Liver; CT image 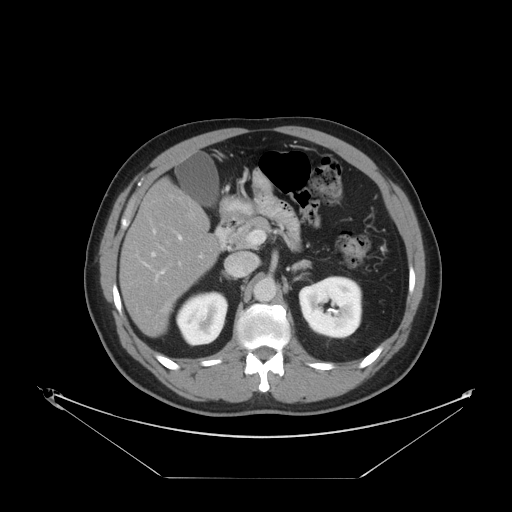
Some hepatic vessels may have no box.
5 hepatic vessel regions are bounded by 155:276:157:280, 161:271:163:273, 151:252:154:256, 153:230:155:232, 178:235:181:239.